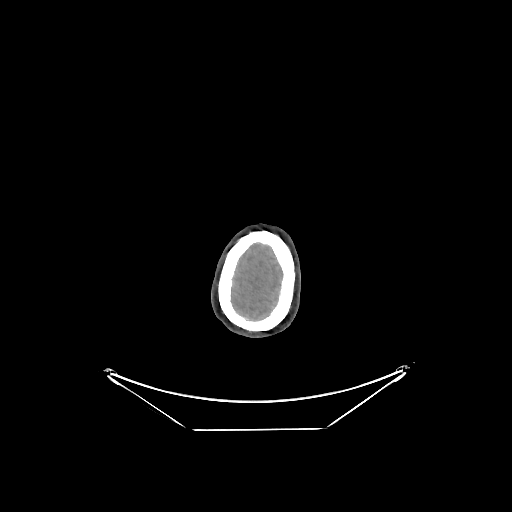
CT image; Brain; 512x512

brain:
  - 231,243,282,320